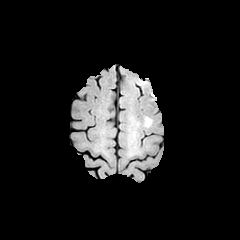
FLAIR MR image.
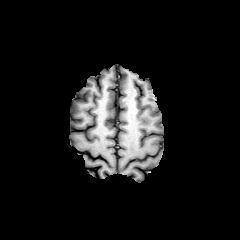
Same slice, T1-weighted magnetic resonance.
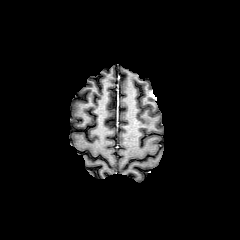
Post-contrast T1-weighted MRI of the same slice.
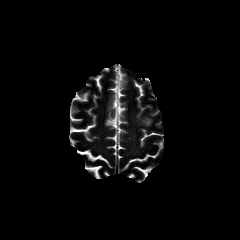
T2-weighted MR image.
240x240 px
The edema lies within l=139, t=116, r=151, b=126.